Image size 512x512. Abdomen. CT slice.
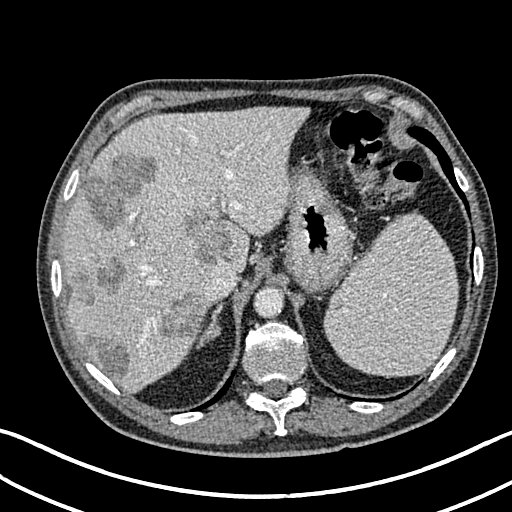 Liver: {"x1": 64, "y1": 108, "x2": 306, "y2": 389}.
Liver lesion: {"x1": 84, "y1": 152, "x2": 156, "y2": 227}, {"x1": 157, "y1": 292, "x2": 201, "y2": 341}, {"x1": 129, "y1": 225, "x2": 146, "y2": 242}, {"x1": 92, "y1": 253, "x2": 127, "y2": 288}, {"x1": 86, "y1": 335, "x2": 128, "y2": 374}, {"x1": 184, "y1": 212, "x2": 231, "y2": 264}, {"x1": 78, "y1": 276, "x2": 95, "y2": 303}.